Field of view 446 mm wide, 2.50 mm slice spacing; Slice 32 of 101; CT image
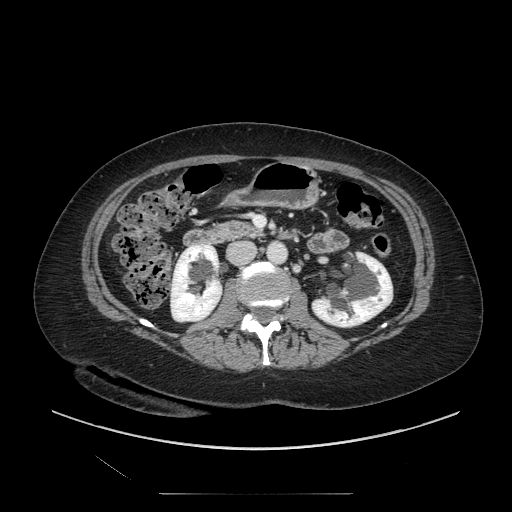

<segmentation>
  <pancreas>{"x1": 209, "y1": 220, "x2": 262, "y2": 241}</pancreas>
</segmentation>